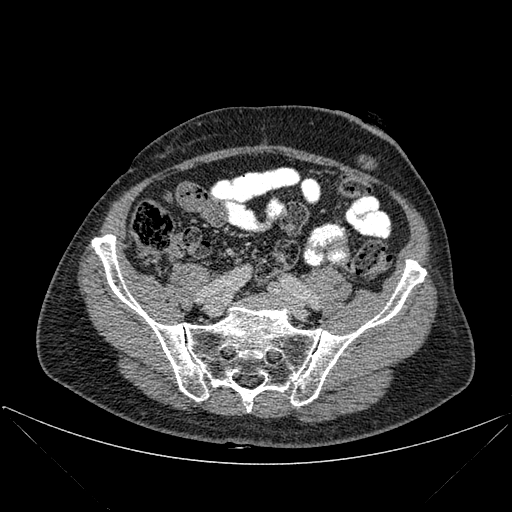
CT
The bone is located at (92, 234, 426, 411).